Image size 512x512; Slice 89 of 696; CT image; Lower abdomen 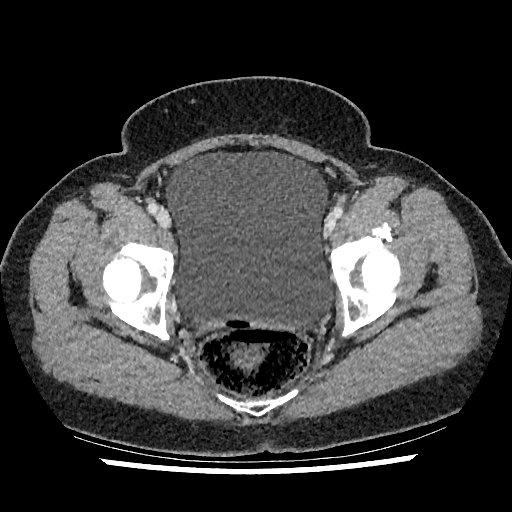 The urinary bladder is bounded by rect(166, 151, 334, 330).